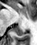 MRI slice; Medial temporal lobe
Posterior hippocampus at x1=14, y1=27, x2=25, y2=35.